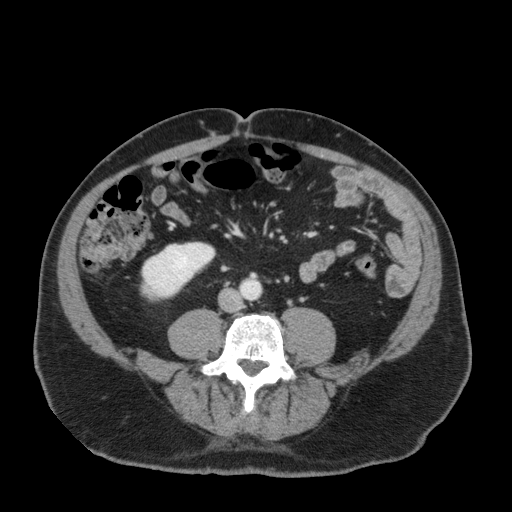

Computed tomography
The kidney lies within bbox(143, 243, 213, 296).